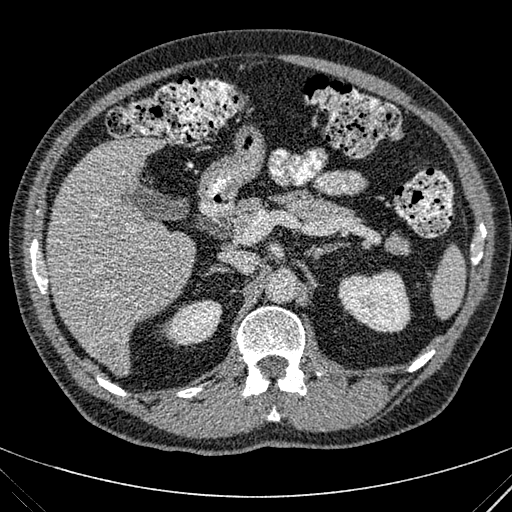 CT image; Liver
<segmentation>
  <liver_lesion>95 340 123 365</liver_lesion>
  <liver>46 138 192 376</liver>
  <kidney>339 271 409 332, 166 301 221 344</kidney>
</segmentation>